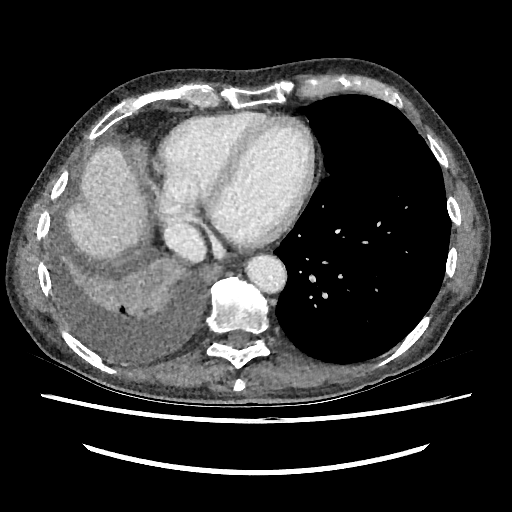 512x512 px | CT image
• liver: bbox(133, 145, 140, 152); bbox(65, 145, 147, 256)